FLAIR magnetic resonance.
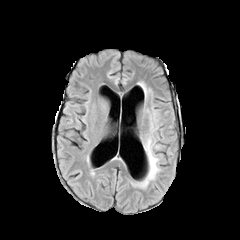
T1-weighted MR image.
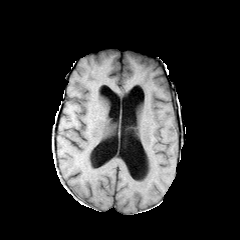
Post-contrast T1-weighted MRI.
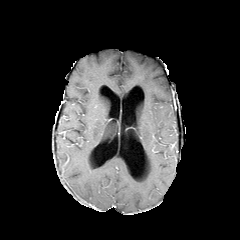
T2-weighted MR image.
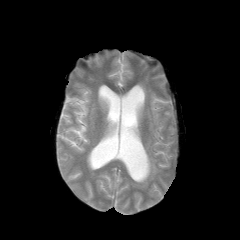
240x240
Edema = box=[139, 82, 150, 96]; box=[131, 108, 161, 187].